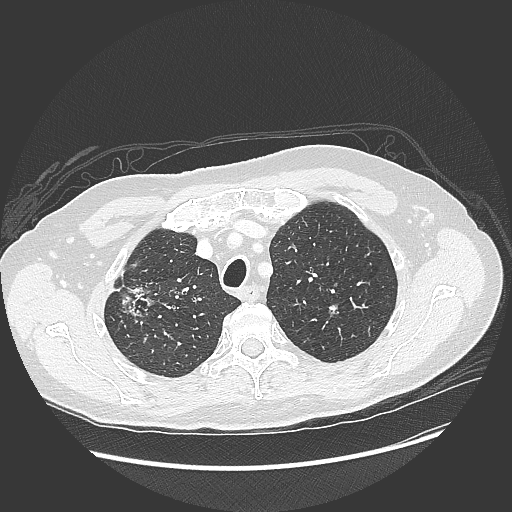
CT image | Lung

<segmentation>
  <lung_tumor>[x1=118, y1=281, x2=158, y2=323]</lung_tumor>
</segmentation>